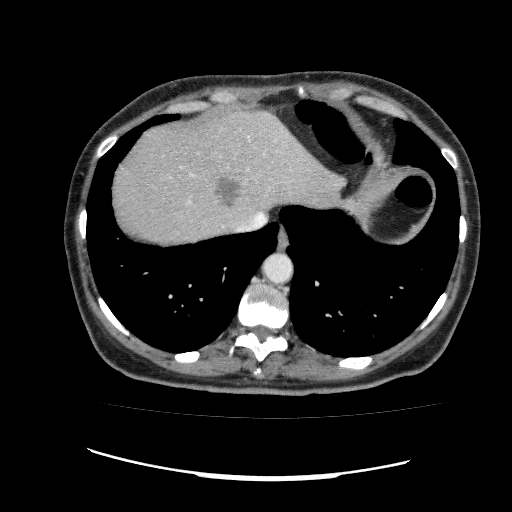
CT scan slice

The liver appears at (left=112, top=109, right=344, bottom=248). The liver lesion is bounded by (left=214, top=176, right=241, bottom=206).